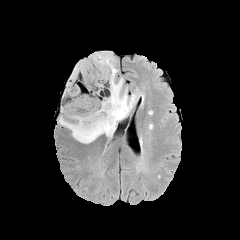
FLAIR magnetic resonance.
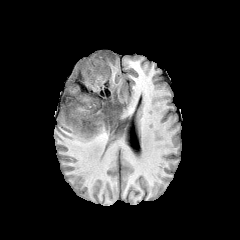
T1-weighted MR.
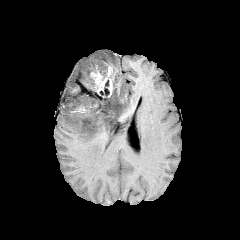
Same slice, post-contrast T1-weighted MR image.
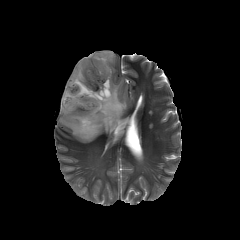
T2-weighted magnetic resonance.
Head
<segmentation>
  <edema>box=[59, 51, 135, 143]</edema>
  <non-enhancing_tumor_core>box=[88, 96, 121, 125]; box=[91, 67, 107, 82]</non-enhancing_tumor_core>
  <enhancing_tumor>box=[93, 67, 112, 94]</enhancing_tumor>
</segmentation>